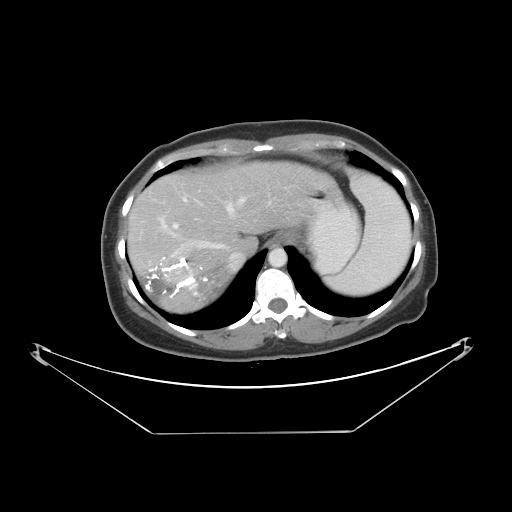
CT slice
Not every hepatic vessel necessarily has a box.
Liver tumor = region(137, 250, 220, 308).
Hepatic vessel = region(139, 220, 145, 224); region(225, 197, 246, 218); region(269, 202, 270, 203); region(194, 218, 201, 220); region(157, 213, 227, 251); region(195, 199, 201, 204); region(137, 229, 143, 239).